CT slice | 512x512 px | Abdomen | Slice 409/836

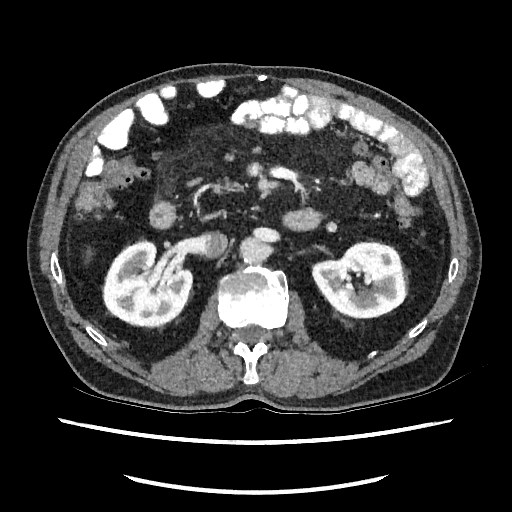 Kidney: (x1=312, y1=242, x2=406, y2=318), (x1=103, y1=240, x2=192, y2=327).